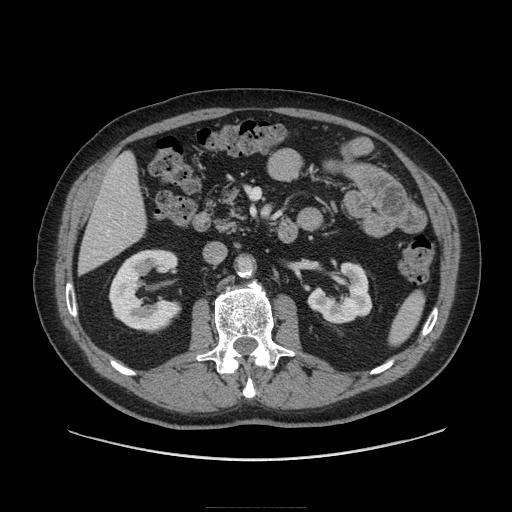
Abdomen. CT. 512x512 px.
pancreas: l=212, t=185, r=248, b=234